Field of view 240 mm wide, 1.00 mm slice spacing, Brain
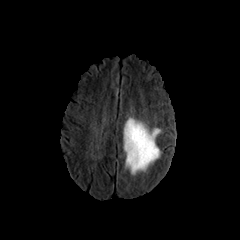
FLAIR MRI.
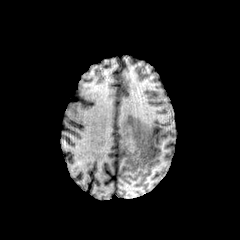
Same slice, T1-weighted MRI.
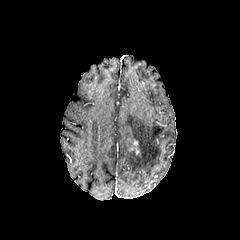
Post-contrast T1-weighted MR image of the same slice.
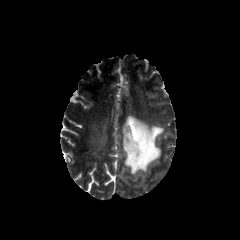
T2-weighted magnetic resonance.
edema:
  - 122 116 161 180